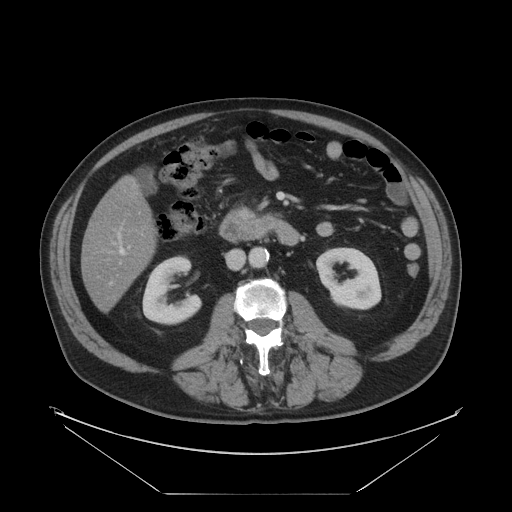
Image size 512x512 | CT slice | Abdomen
pancreas:
  - x1=243 y1=214 x2=276 y2=239